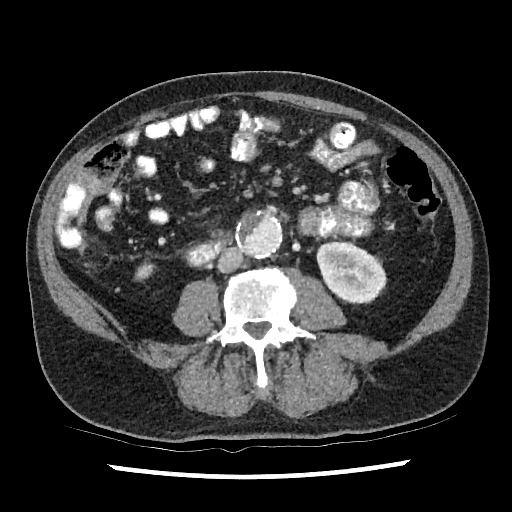
CT image; Abdomen

kidney:
  - 138:265:151:276
  - 319:243:385:302